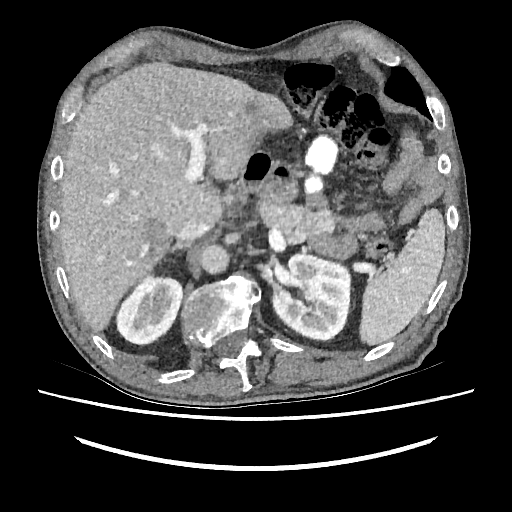 Abdomen. CT scan slice. Image size 512x512.

• kidney: [x1=117, y1=277, x2=182, y2=343], [x1=273, y1=254, x2=349, y2=339]
• liver: [x1=59, y1=64, x2=292, y2=329]
• focal liver lesion: [x1=245, y1=104, x2=254, y2=114], [x1=142, y1=219, x2=163, y2=255], [x1=247, y1=120, x2=269, y2=142]